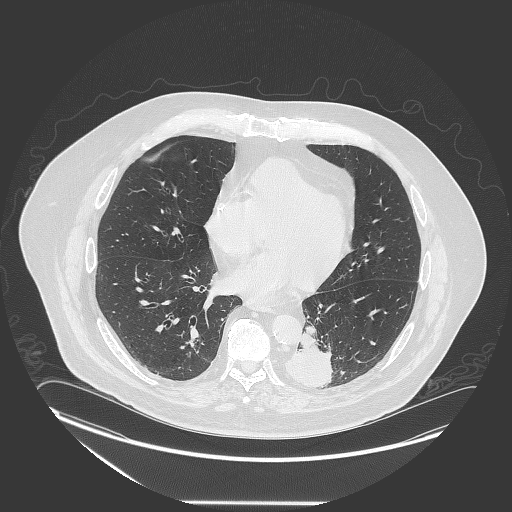
CT slice | Lung | 512x512
The lung tumor appears at x1=285 y1=314 x2=334 y2=388.